CT, Field of view 360x360 mm
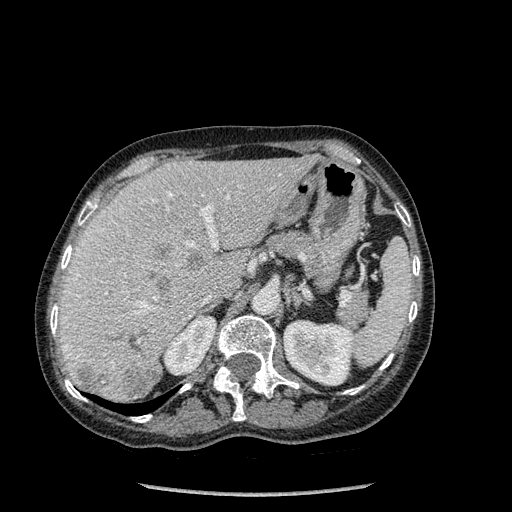

Liver lesion: <box>188,250,201,267</box>, <box>76,366,95,391</box>, <box>98,374,106,386</box>, <box>151,243,173,256</box>, <box>123,367,157,396</box>, <box>128,335,138,354</box>, <box>159,282,171,299</box>.
Lung: <box>92,393,170,415</box>.
Kidney: <box>164,316,215,374</box>, <box>284,321,354,384</box>.
Bone: <box>396,205,410,226</box>, <box>217,315,299,397</box>, <box>61,245,72,269</box>, <box>78,201,97,225</box>, <box>411,255,419,275</box>, <box>179,383,191,392</box>, <box>343,386,363,394</box>, <box>65,379,86,401</box>, <box>407,301,417,321</box>, <box>379,353,393,370</box>, <box>213,366,245,420</box>, <box>50,304,58,335</box>, <box>131,414,152,422</box>.
Liver: <box>58,155,314,402</box>.